CT image, Field of view 500 mm wide, 3.27 mm slice spacing
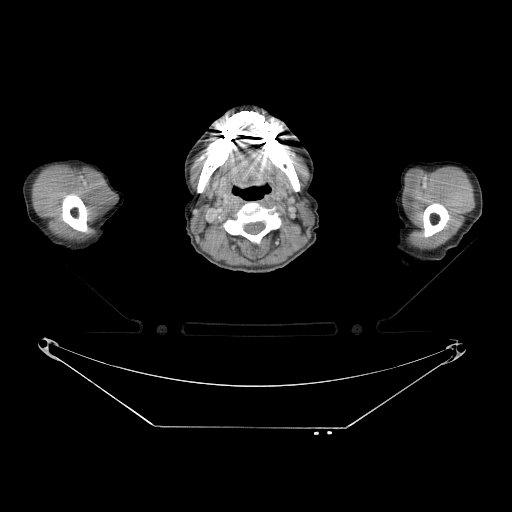 {"bone": ["[x1=224, y1=203, x2=281, y2=247]", "[x1=62, y1=194, x2=87, y2=231]", "[x1=423, y1=203, x2=448, y2=236]", "[x1=198, y1=111, x2=299, y2=192]"]}